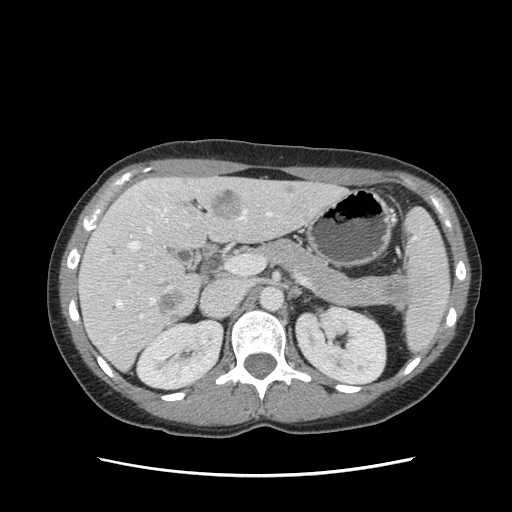

CT image

pancreatic tumor: [377,274,412,310] | pancreas: [258,239,389,306]